FLAIR MR.
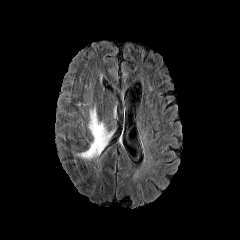
T1-weighted MRI.
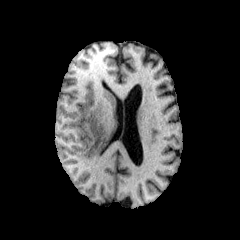
Post-contrast T1-weighted MR.
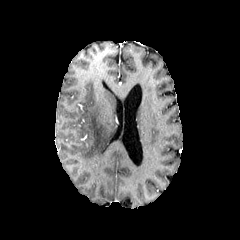
T2-weighted magnetic resonance.
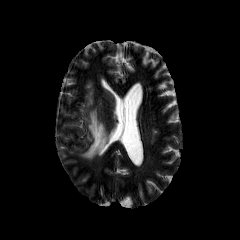
Brain
Edema: (81, 105, 116, 159).